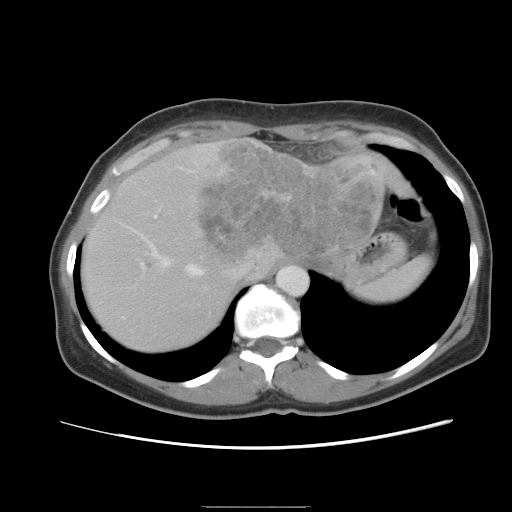

Computed tomography; Abdomen; 512x512 px
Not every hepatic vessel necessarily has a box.
6 hepatic vessel regions are bounded by 159 256 168 266, 130 228 157 255, 186 265 201 275, 138 259 142 265, 223 254 262 280, 124 225 127 226. The liver tumor appears at 190 140 378 272.